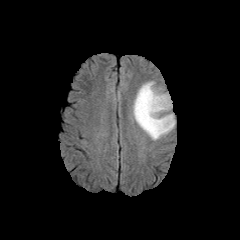
FLAIR MR.
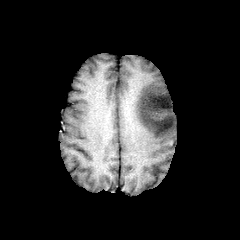
T1-weighted MR of the same slice.
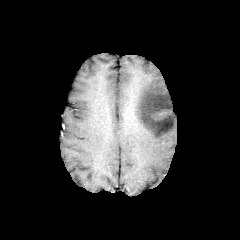
Post-contrast T1-weighted MR of the same slice.
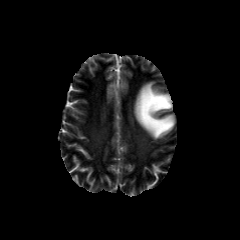
T2-weighted MRI.
Brain. Image size 240x240.
Annotated regions:
* edema: box(132, 81, 175, 141)